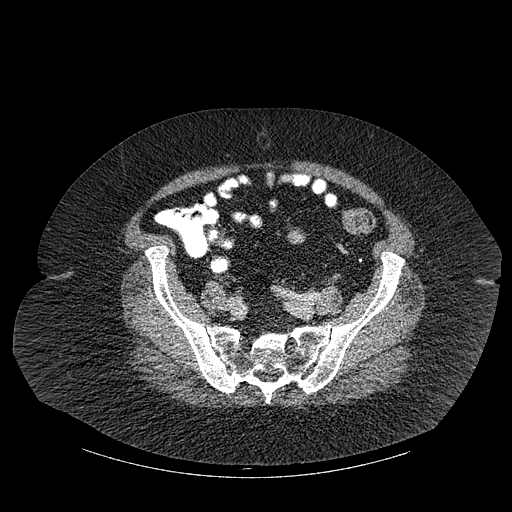 Computed tomography | Image size 512x512
<segmentation>
  <bone>{"x1": 145, "y1": 246, "x2": 404, "y2": 403}</bone>
</segmentation>